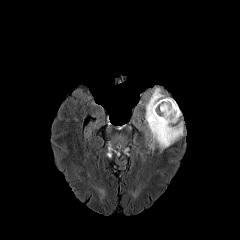
FLAIR MR.
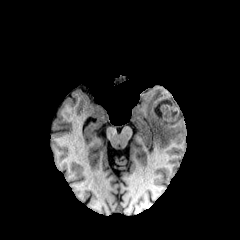
T1-weighted MRI.
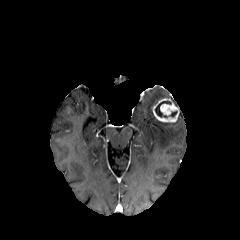
Post-contrast T1-weighted MR image of the same slice.
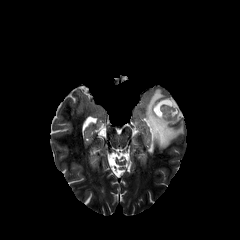
T2-weighted magnetic resonance.
Head.
The non-enhancing tumor core lies within x1=155, y1=100, x2=171, y2=116. The enhancing tumor lies within x1=151, y1=98, x2=178, y2=122. The edema is located at x1=141, y1=88, x2=183, y2=152.